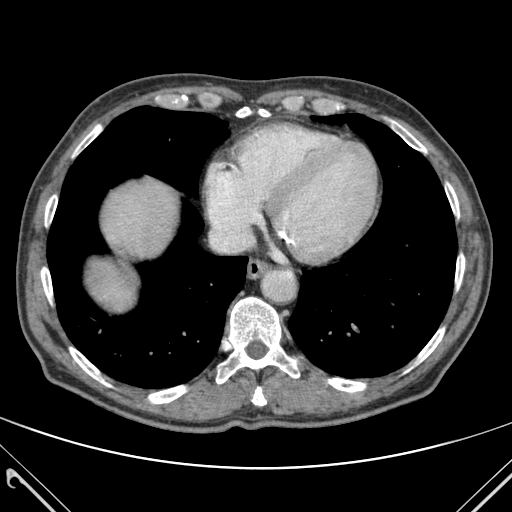 Liver, CT

Liver: bounding box bbox=[88, 261, 135, 308]; bbox=[101, 181, 177, 257].
Lung: bounding box bbox=[289, 114, 457, 377]; bbox=[47, 106, 247, 388].
Bone: bounding box bbox=[328, 378, 365, 391]; bbox=[74, 125, 101, 155]; bbox=[148, 386, 185, 403]; bbox=[455, 254, 464, 288]; bbox=[445, 183, 459, 217]; bbox=[384, 118, 426, 152]; bbox=[41, 266, 52, 304]; bbox=[45, 194, 57, 226]; bbox=[216, 297, 299, 383]; bbox=[236, 107, 269, 117]; bbox=[252, 387, 266, 405]; bbox=[415, 328, 444, 364]; bbox=[70, 347, 109, 386].